Slice 31/113 | CT image | Image size 512x512 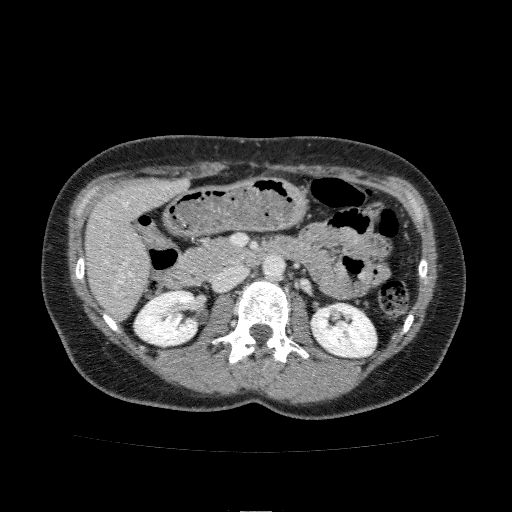
2 kidney regions are bounded by (134, 291, 195, 345), (311, 303, 376, 356). The liver appears at (85, 178, 188, 318).